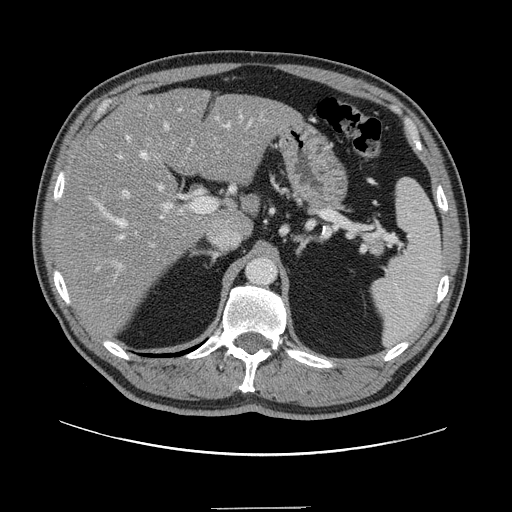 Liver. Computed tomography.

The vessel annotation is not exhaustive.
partial: true
hepatic_vessel:
  # 15 of 22 shown
  - 178 210 182 214
  - 120 235 124 238
  - 165 124 168 129
  - 118 155 122 158
  - 179 196 188 198
  - 123 191 129 196
  - 141 153 147 158
  - 164 204 171 208
  - 240 113 242 119
  - 116 264 120 268
  - 191 191 217 213
  - 95 202 126 226
  - 127 136 129 141
  - 224 123 229 127
  - 159 185 162 190